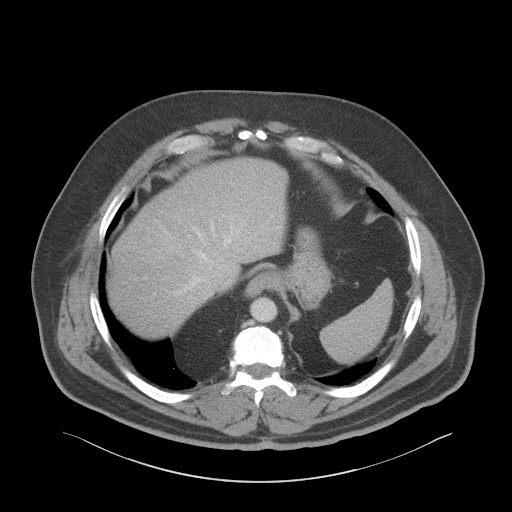
Computed tomography

Annotated regions:
• liver: x1=110, y1=159, x2=285, y2=339